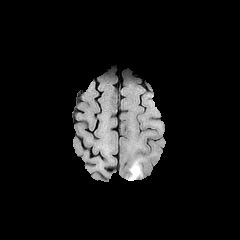
FLAIR magnetic resonance.
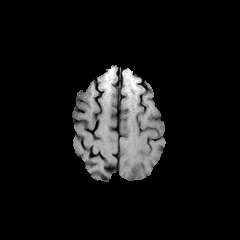
T1-weighted MR.
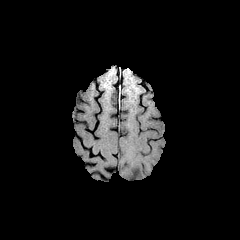
Post-contrast T1-weighted MR image.
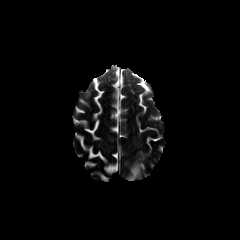
T2-weighted MRI.
Image size 240x240
Edema = (x1=130, y1=163, x2=140, y2=180).